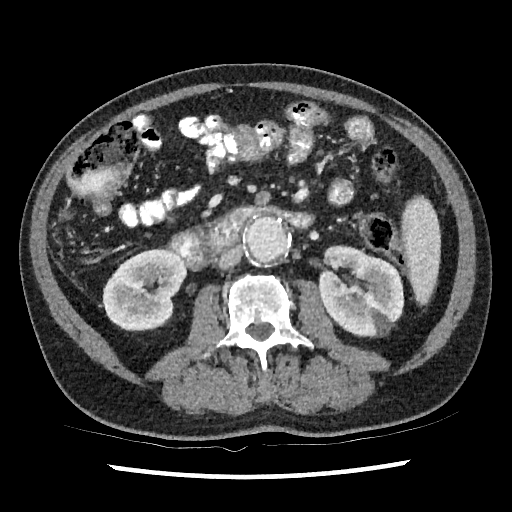 CT image

Kidney: bounding box x1=319, y1=246, x2=403, y2=335; x1=103, y1=250, x2=186, y2=329.